Slice index 29. CT scan slice. 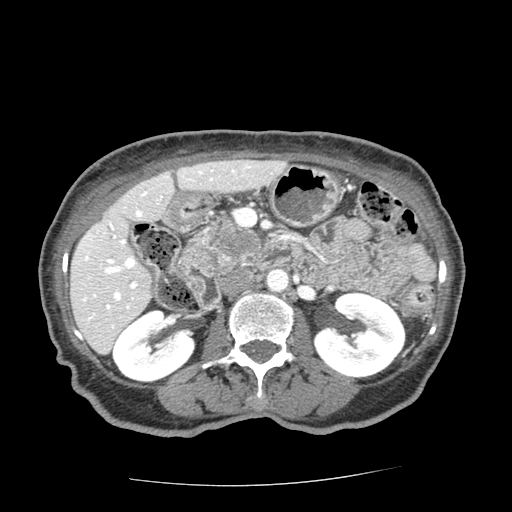 <segmentation>
  <pancreatic_tumor>(left=210, top=216, right=260, bottom=257)</pancreatic_tumor>
  <pancreas>(left=191, top=220, right=261, bottom=275)</pancreas>
</segmentation>